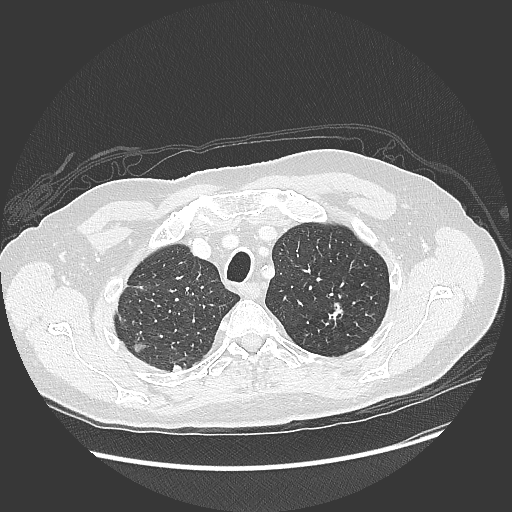 CT slice, 512x512, Thorax

lung tumor: {"x1": 126, "y1": 284, "x2": 143, "y2": 289}, {"x1": 117, "y1": 312, "x2": 125, "y2": 322}